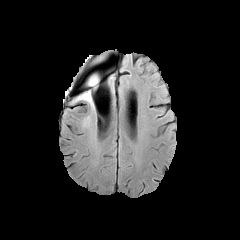
FLAIR MRI.
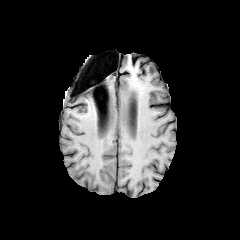
T1-weighted MRI.
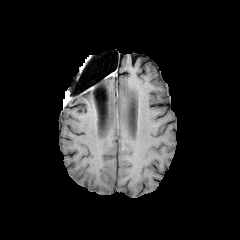
Post-contrast T1-weighted MR image.
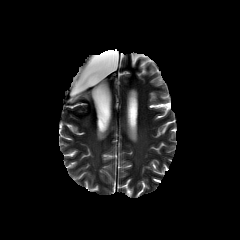
T2-weighted magnetic resonance of the same slice.
The non-enhancing tumor core appears at (x1=88, y1=81, x2=97, y2=92). 2 edema regions are bounded by (x1=86, y1=75, x2=98, y2=89), (x1=77, y1=81, x2=101, y2=109).